Slice 44 of 155. Head.
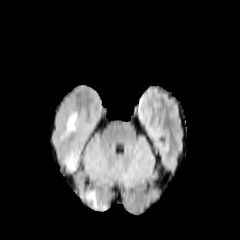
FLAIR MR.
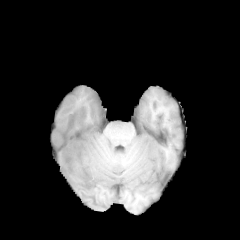
T1-weighted MR of the same slice.
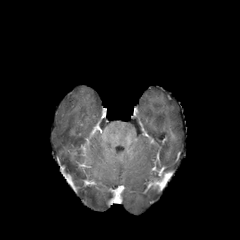
Post-contrast T1-weighted MR image.
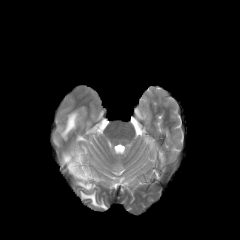
T2-weighted MR.
4 edema regions are located at bbox=[66, 154, 87, 177]; bbox=[61, 112, 78, 138]; bbox=[77, 181, 91, 188]; bbox=[80, 189, 105, 208].